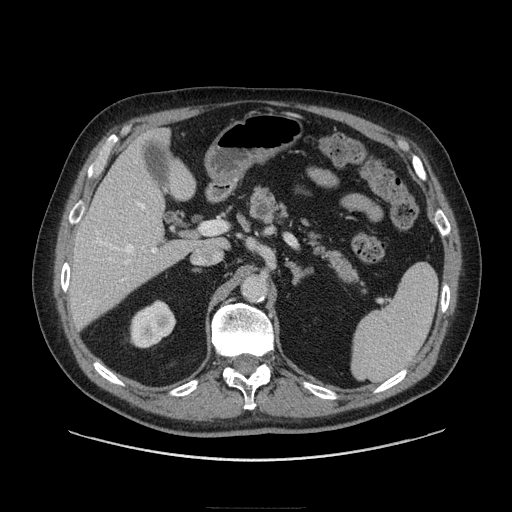 CT image
The pancreas lies within (247,186,362,288). The pancreatic tumor lies within (255,204,270,218).